Slice 539 of 836; Computed tomography
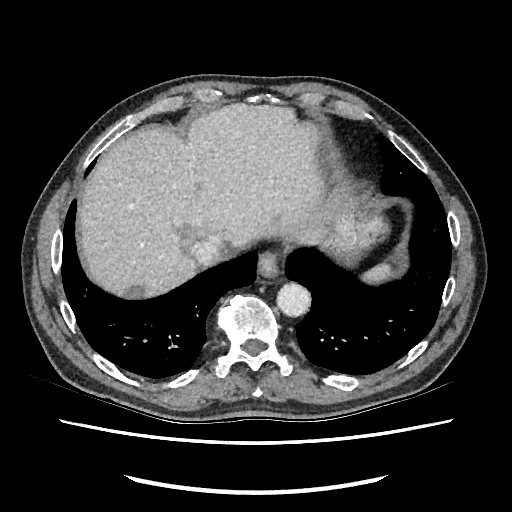 The liver is bounded by x1=80 y1=104 x2=321 y2=296. 3 focal liver lesion regions appear at x1=174 y1=224 x2=208 y2=255, x1=129 y1=285 x2=146 y2=296, x1=271 y1=214 x2=279 y2=224.